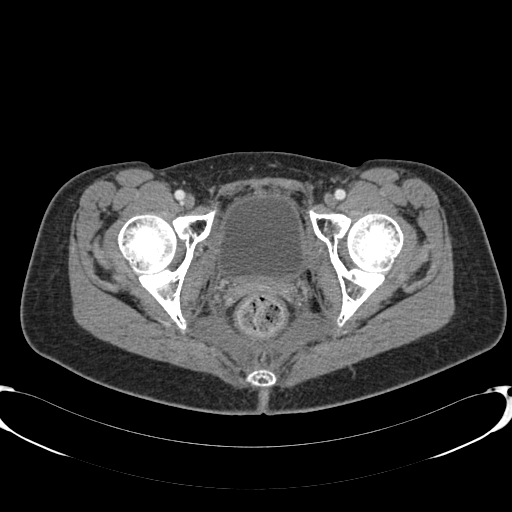
CT. 512x512 px. Lower abdomen. Urinary bladder = bbox=[217, 196, 303, 277].